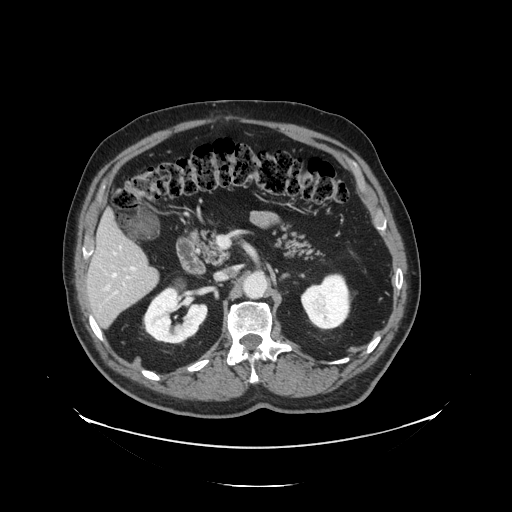

512x512 px; CT
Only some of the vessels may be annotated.
7 hepatic vessel regions are located at <bbox>127, 277, 129, 278</bbox>, <bbox>131, 268, 135, 270</bbox>, <bbox>114, 292, 117, 294</bbox>, <bbox>120, 247, 121, 249</bbox>, <bbox>113, 253, 115, 254</bbox>, <bbox>112, 273, 116, 277</bbox>, <bbox>103, 286, 109, 290</bbox>.